MR image. 38x55 px. Slice index 24. 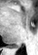

Segmented structures:
• posterior hippocampus: 12, 45, 20, 47